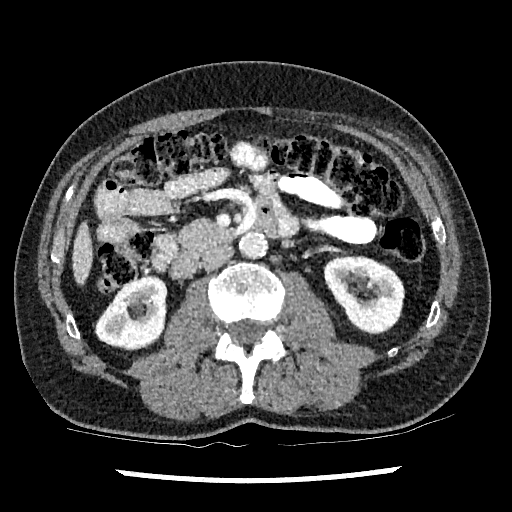
CT scan slice.
<segmentation>
  <liver>[72, 221, 91, 285]</liver>
  <kidney>[97, 277, 165, 347], [325, 257, 403, 331]</kidney>
</segmentation>